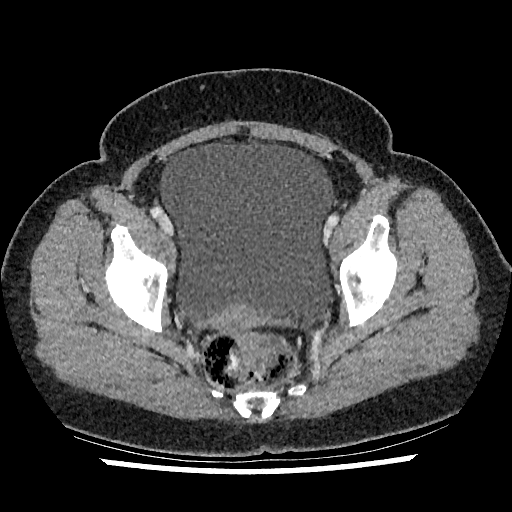

Lower abdomen; CT slice; 512x512 px

Annotated regions:
• urinary bladder: (160,141,333,328)